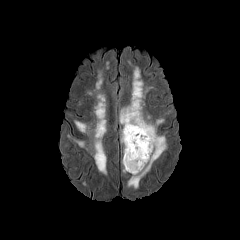
FLAIR MR image.
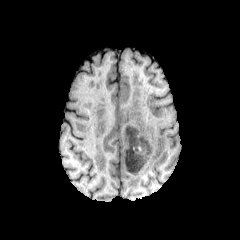
T1-weighted MR.
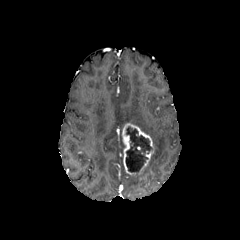
Post-contrast T1-weighted MRI.
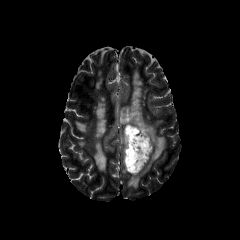
T2-weighted MR image of the same slice.
240x240 px, Brain
Enhancing tumor at [121,123,154,174].
Edema at [93,94,106,175], [74,121,89,133], [119,68,166,189].
Non-enhancing tumor core at [124,126,152,174].